Image size 512x512; CT

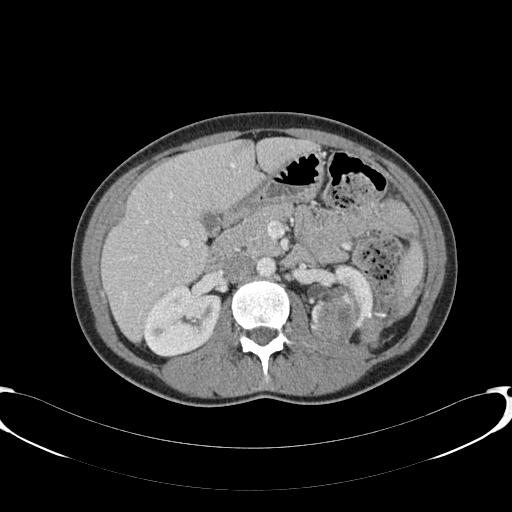 Liver = bbox(103, 138, 314, 339).
Kidney = bbox(312, 266, 371, 349); bbox(144, 282, 219, 355).